FLAIR MR.
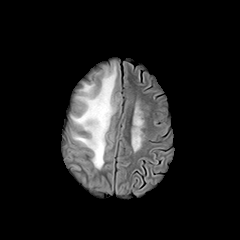
T1-weighted magnetic resonance.
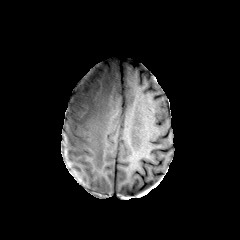
Post-contrast T1-weighted MR.
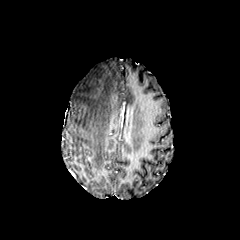
T2-weighted MR image.
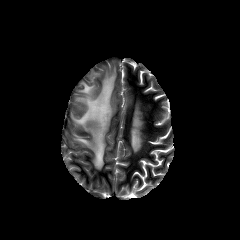
Brain.
Edema: bounding box x1=72 y1=66 x2=117 y2=169.